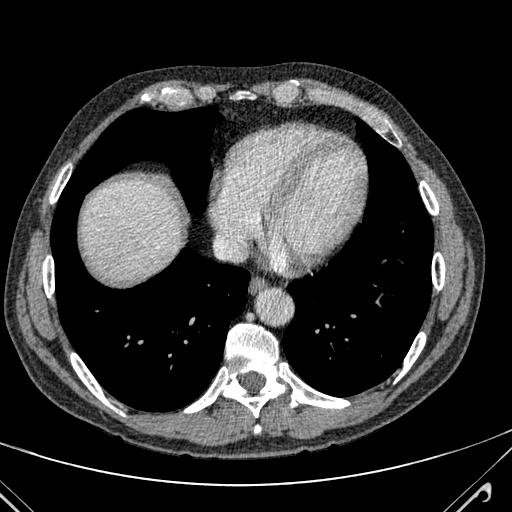 CT.

Liver: x1=84 y1=182 x2=178 y2=278.